Brain
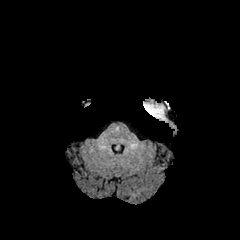
FLAIR magnetic resonance.
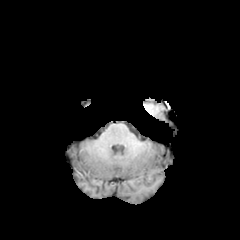
T1-weighted MR image of the same slice.
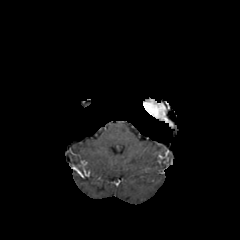
Post-contrast T1-weighted MR image.
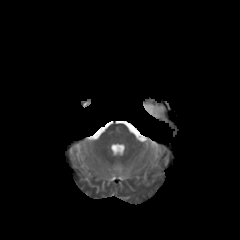
T2-weighted MRI of the same slice.
Enhancing tumor: 143:99:173:125.